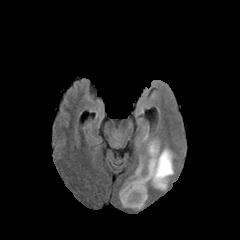
FLAIR magnetic resonance.
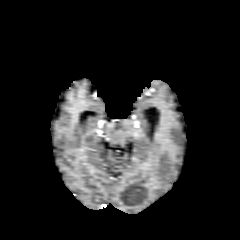
T1-weighted MR.
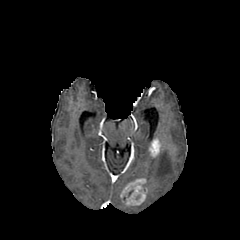
Post-contrast T1-weighted MR image of the same slice.
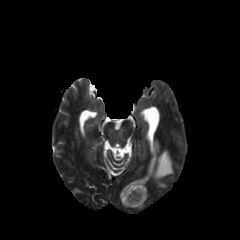
T2-weighted MR.
240x240 px | Brain
2 enhancing tumor regions appear at (x1=119, y1=176, x2=147, y2=207), (x1=149, y1=139, x2=160, y2=157). The edema appears at (x1=145, y1=149, x2=174, y2=190).